Field of view 458 mm wide, 2.50 mm slice spacing, CT slice

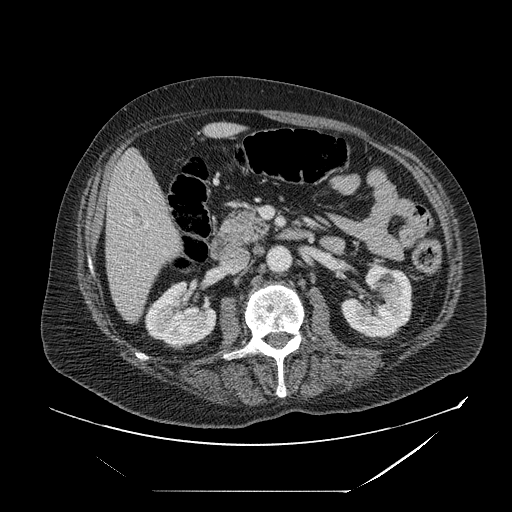

pancreatic_tumor:
  - region(246, 232, 256, 242)
pancreas:
  - region(223, 210, 268, 243)